Slice index 10. Magnetic resonance.
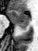
anterior_hippocampus:
  - (8,10,29,25)
posterior_hippocampus:
  - (18,26,27,29)